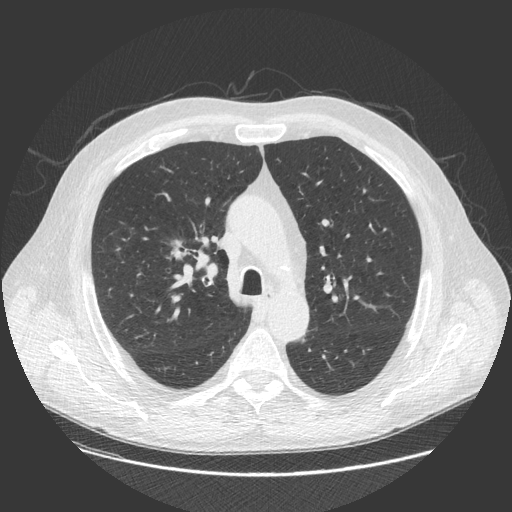
512x512, Chest, CT image
Lung tumor at bbox=[161, 237, 190, 262].